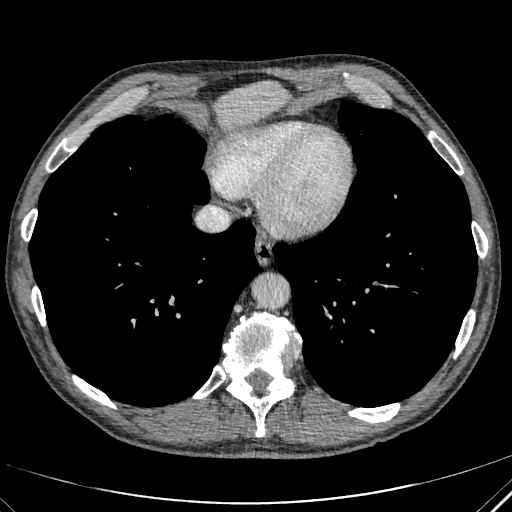

CT scan slice

The liver appears at l=215, t=81, r=288, b=127.